CT slice, Image size 512x512

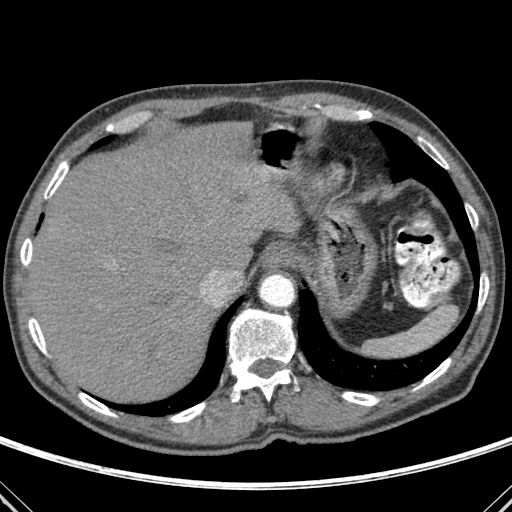 Liver lesion: bbox=[233, 188, 247, 203].
Liver: bbox=[28, 121, 297, 403].
Lung: bbox=[91, 136, 112, 148]; bbox=[298, 122, 476, 390]; bbox=[96, 297, 242, 416].
Bone: bbox=[418, 137, 448, 168]; bbox=[44, 161, 68, 198]; bbox=[416, 358, 451, 388]; bbox=[20, 238, 32, 265]; bbox=[170, 402, 205, 422]; bbox=[478, 275, 489, 309]; bbox=[78, 392, 115, 416]; bbox=[465, 204, 478, 228]; bbox=[28, 318, 46, 353]; bbox=[229, 309, 295, 401]; bbox=[342, 392, 379, 405].